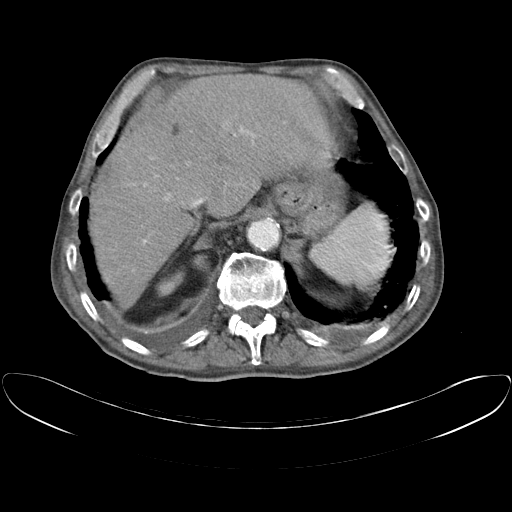 CT slice | Liver
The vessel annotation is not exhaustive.
Hepatic vessel — [149, 157, 152, 159], [165, 193, 170, 200], [239, 125, 255, 137], [176, 177, 178, 179], [222, 120, 231, 130], [142, 239, 147, 243], [144, 183, 146, 185], [233, 133, 236, 136], [186, 162, 189, 164], [191, 193, 206, 207], [283, 121, 285, 123].